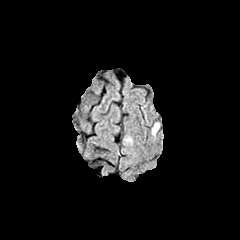
FLAIR MR image.
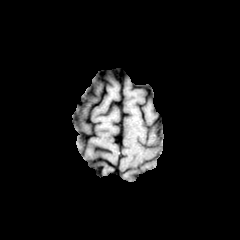
T1-weighted MR.
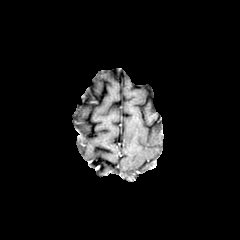
Post-contrast T1-weighted MR image.
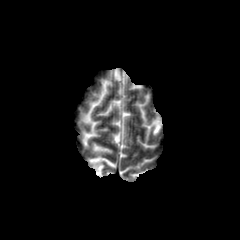
Same slice, T2-weighted MR image.
Edema — [152, 122, 159, 135].